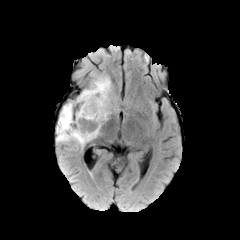
FLAIR MRI.
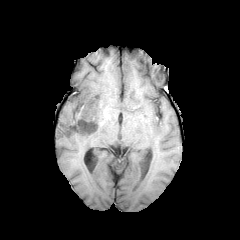
T1-weighted MRI of the same slice.
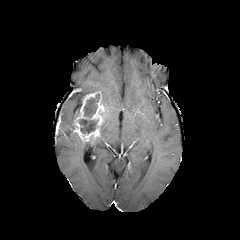
Post-contrast T1-weighted MR.
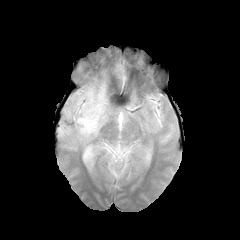
Same slice, T2-weighted magnetic resonance.
Image size 240x240
non-enhancing tumor core: 84 98 97 116, 79 118 103 135, 78 91 94 107 | enhancing tumor: 73 92 104 141 | edema: 57 76 111 149